240x240 px; Head
FLAIR MRI.
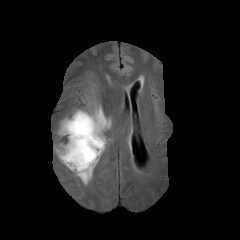
T1-weighted MRI.
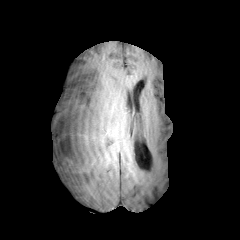
Post-contrast T1-weighted MR.
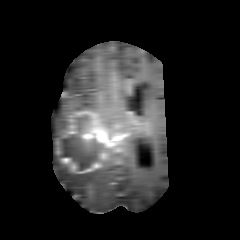
T2-weighted MR.
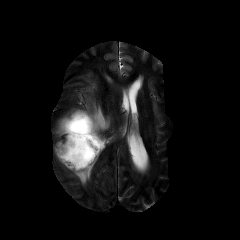
The non-enhancing tumor core appears at rect(58, 115, 104, 172). 3 edema regions appear at rect(55, 97, 111, 137); rect(67, 168, 92, 184); rect(54, 140, 59, 161). 3 enhancing tumor regions are located at rect(67, 125, 77, 133); rect(72, 111, 112, 160); rect(79, 163, 100, 172).